CT scan slice; Image width 320 mm 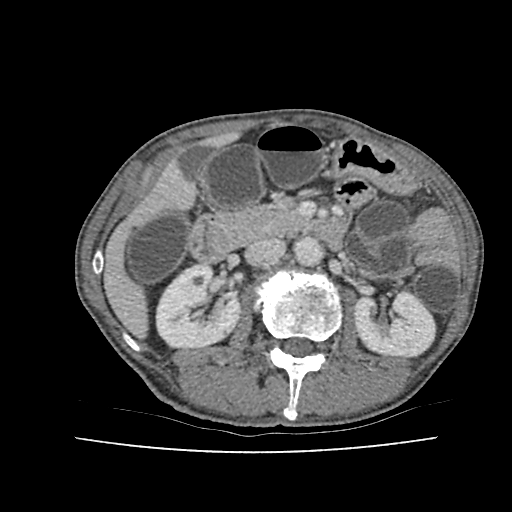

Liver: bounding box region(104, 166, 188, 329).
Kidney: bounding box region(157, 265, 239, 347); region(355, 293, 434, 355).